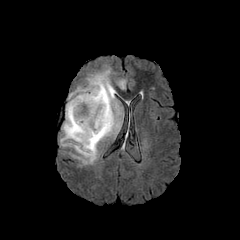
FLAIR magnetic resonance.
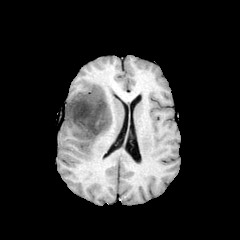
T1-weighted magnetic resonance.
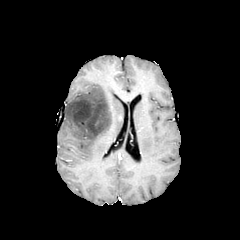
Post-contrast T1-weighted MRI.
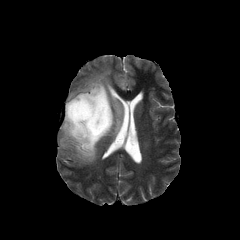
T2-weighted MR.
Findings:
- edema: 60 69 123 164
- non-enhancing tumor core: 68 86 109 139